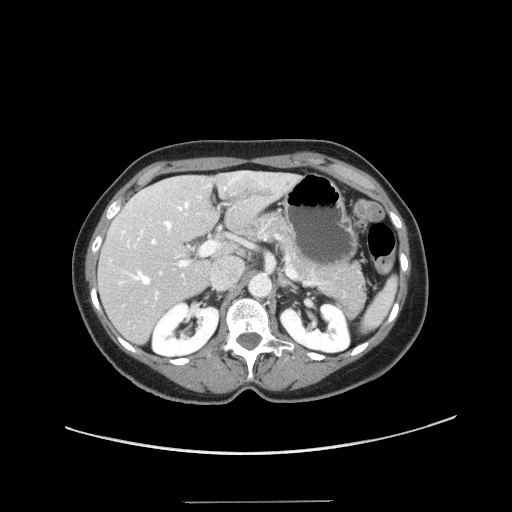 Liver, CT scan slice

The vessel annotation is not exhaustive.
Annotated regions:
- hepatic vessel: (x1=160, y1=271, x2=161, y2=273), (x1=130, y1=272, x2=148, y2=283), (x1=165, y1=221, x2=171, y2=229), (x1=179, y1=201, x2=188, y2=208), (x1=156, y1=291, x2=158, y2=297), (x1=179, y1=260, x2=187, y2=265), (x1=201, y1=242, x2=215, y2=253), (x1=130, y1=245, x2=135, y2=246), (x1=152, y1=238, x2=155, y2=243)